FLAIR MR image.
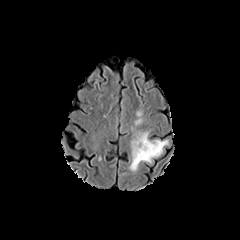
T1-weighted MR.
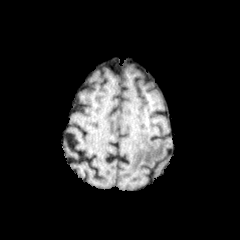
Post-contrast T1-weighted MR image.
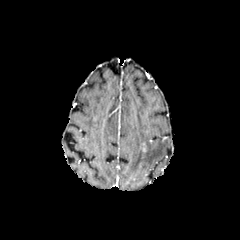
T2-weighted MRI.
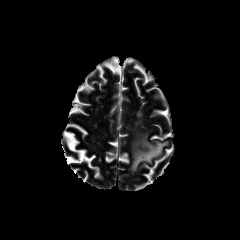
Head, Image size 240x240
Edema: bounding box 128 131 168 172.